Medial temporal lobe; MRI slice; Image width 35 mm; Image size 35x47 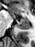 2 anterior hippocampus regions are bounded by box=[11, 15, 15, 18]; box=[20, 16, 28, 20]. The posterior hippocampus lies within box=[16, 21, 29, 29].